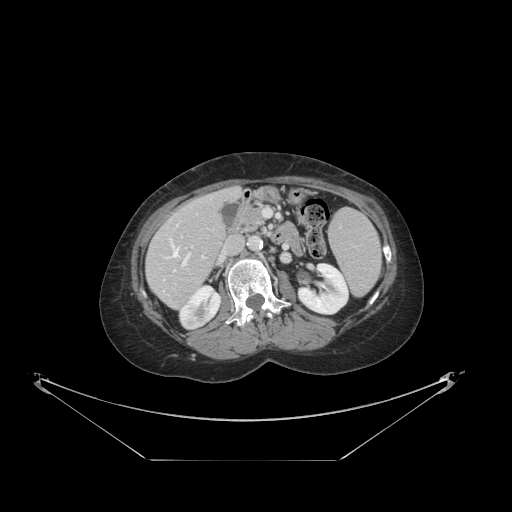 512x512 px. CT image. Abdomen.
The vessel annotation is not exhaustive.
3 hepatic vessel regions appear at 165 257 169 258, 173 247 179 256, 181 254 189 266.